Field of view 37x50 mm. Magnetic resonance. Medial temporal lobe.

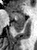

{
  "anterior_hippocampus": [
    "<box>8,11,24,20</box>"
  ],
  "posterior_hippocampus": [
    "<box>11,21,24,32</box>"
  ]
}